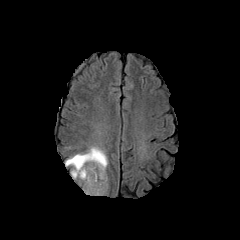
FLAIR MRI.
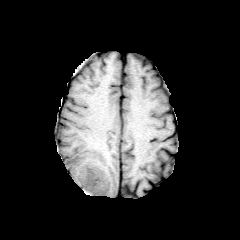
T1-weighted magnetic resonance of the same slice.
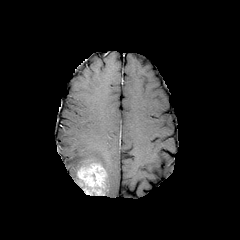
Post-contrast T1-weighted MR image.
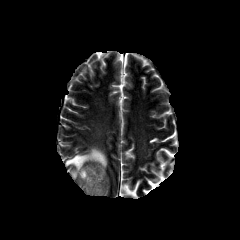
T2-weighted MR image.
Brain
- edema: box(65, 146, 107, 178)
- enhancing tumor: box(76, 164, 106, 195)